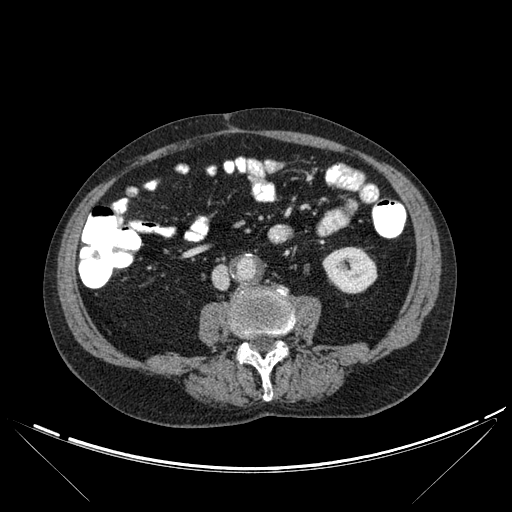 CT scan slice. 512x512 px. Abdomen. Bone: bounding box 237:341:287:400, 231:289:294:336.
Kidney: bounding box 323:247:376:292.